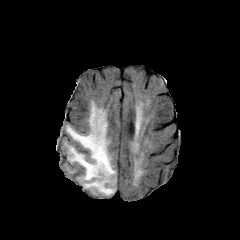
FLAIR MR image.
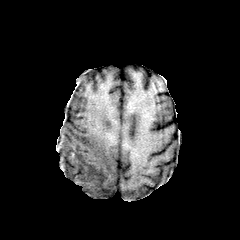
Same slice, T1-weighted MR.
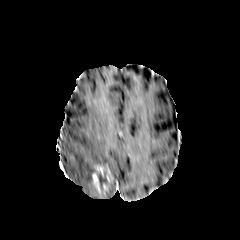
Post-contrast T1-weighted MR.
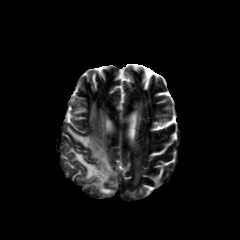
Same slice, T2-weighted MR.
240x240 px | Head
Findings:
* edema: box(65, 102, 116, 197)
* enhancing tumor: box(92, 166, 112, 194)
* non-enhancing tumor core: box(89, 164, 108, 177); box(98, 174, 107, 189)